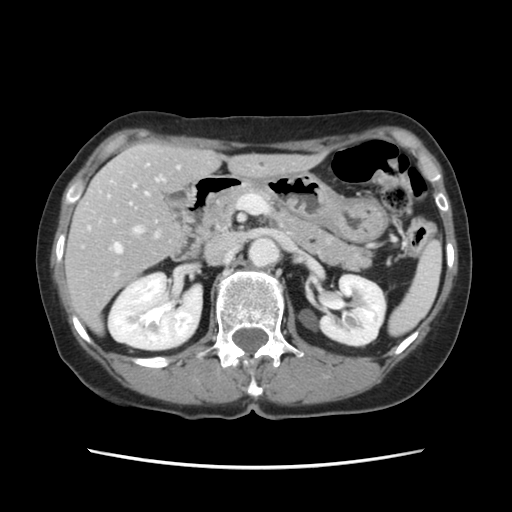
Abdomen, CT slice
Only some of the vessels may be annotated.
Hepatic vessel = bbox=[177, 166, 178, 168]; bbox=[155, 233, 157, 236]; bbox=[134, 227, 142, 232]; bbox=[146, 193, 147, 194]; bbox=[133, 184, 135, 187]; bbox=[114, 244, 121, 252]; bbox=[156, 177, 163, 181].